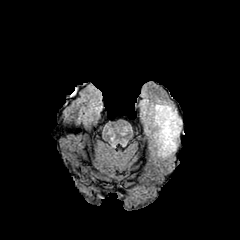
FLAIR MRI.
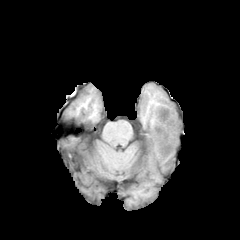
T1-weighted magnetic resonance.
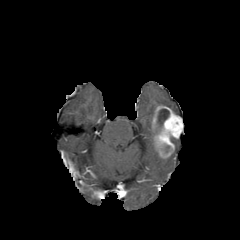
Post-contrast T1-weighted MR image of the same slice.
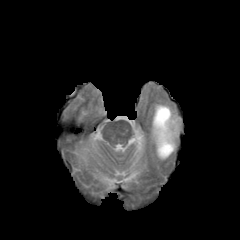
T2-weighted magnetic resonance of the same slice.
Brain
The non-enhancing tumor core lies within box(158, 109, 168, 123). The enhancing tumor appears at box(151, 105, 183, 159). The edema lies within box(149, 101, 173, 121).